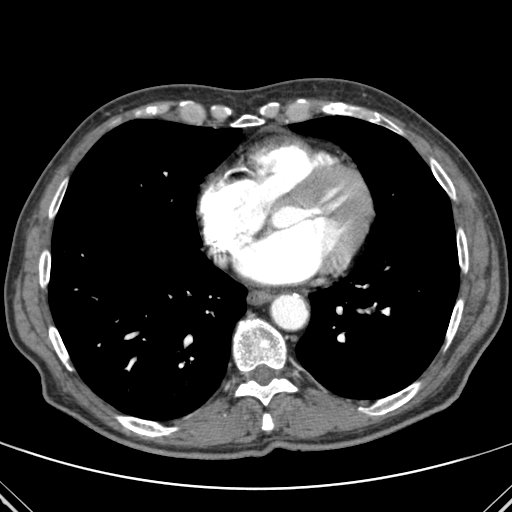 CT scan slice. 14 bone regions appear at l=322, t=103, r=395, b=126; l=233, t=318, r=285, b=372; l=359, t=382, r=420, b=415; l=446, t=299, r=463, b=344; l=231, t=115, r=264, b=126; l=39, t=251, r=50, b=286; l=235, t=377, r=297, b=405; l=49, t=181, r=65, b=218; l=431, t=159, r=455, b=199; l=262, t=413, r=273, b=430; l=457, t=229, r=468, b=271; l=145, t=106, r=157, b=114; l=116, t=416, r=177, b=436; l=49, t=327, r=71, b=370. 2 lung regions are located at l=289, t=116, r=459, b=398; l=48, t=119, r=246, b=420.